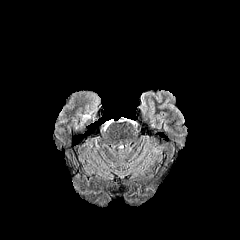
FLAIR magnetic resonance.
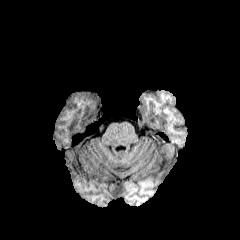
T1-weighted MR of the same slice.
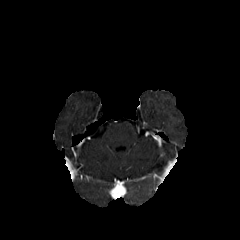
Post-contrast T1-weighted MR.
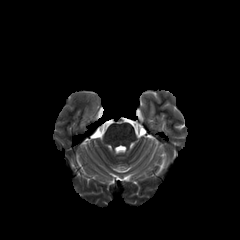
Same slice, T2-weighted magnetic resonance.
- edema: x1=91, y1=96, x2=99, y2=112